Abdomen, Computed tomography
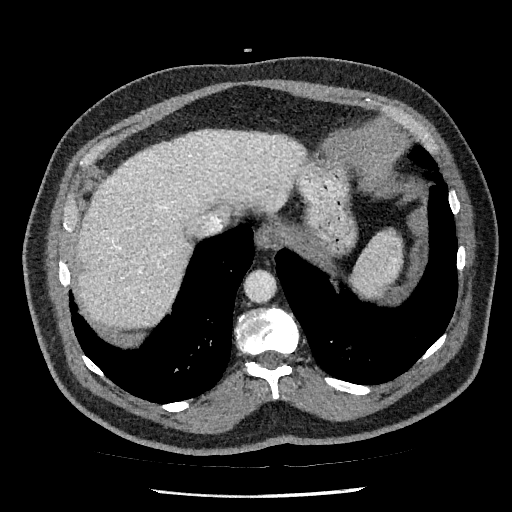
The liver is located at x1=77, y1=130, x2=304, y2=328.